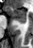 MR | Hippocampus

{"anterior_hippocampus": ["l=4, t=6, r=26, b=21"], "posterior_hippocampus": ["l=21, t=22, r=25, b=23"]}